CT slice 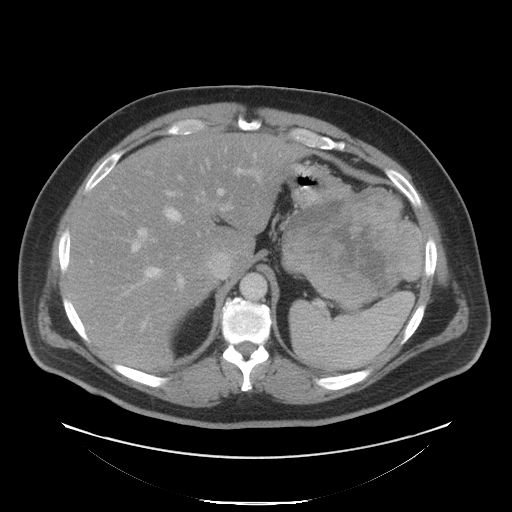

2 pancreas regions appear at bbox(341, 191, 364, 198); bbox(282, 214, 296, 263). The pancreatic tumor lies within bbox(285, 187, 422, 309).